CT slice, Slice index 23
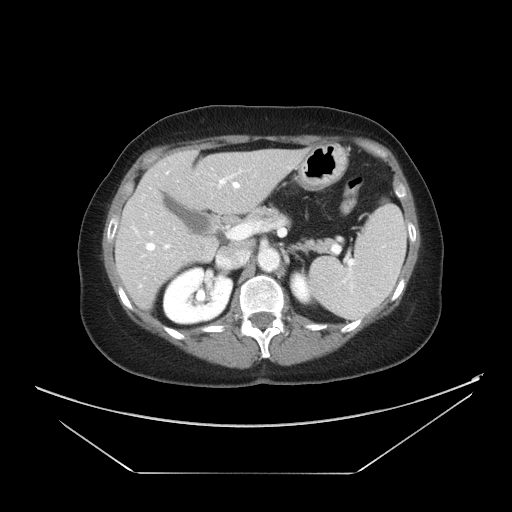

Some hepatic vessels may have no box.
Annotated regions:
• hepatic vessel: box=[217, 252, 245, 267]; box=[146, 243, 154, 250]; box=[132, 227, 134, 228]; box=[218, 174, 233, 187]; box=[232, 227, 240, 238]; box=[233, 182, 238, 187]; box=[164, 244, 169, 247]; box=[150, 231, 152, 234]